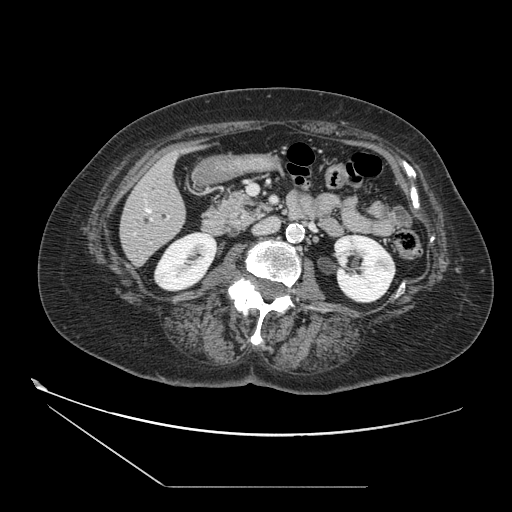
CT slice

The pancreatic tumor is located at {"x1": 240, "y1": 211, "x2": 250, "y2": 225}. The pancreas appears at {"x1": 205, "y1": 192, "x2": 268, "y2": 229}.